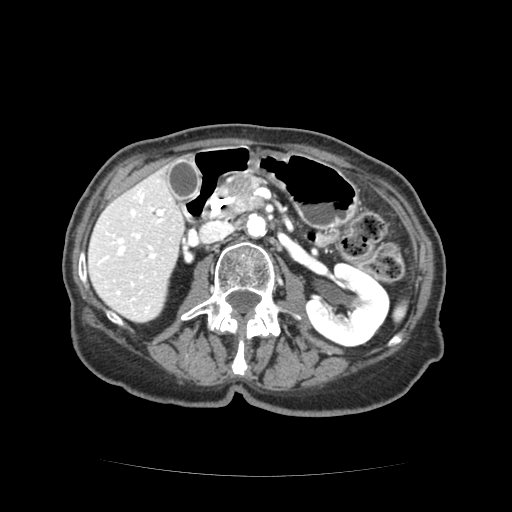

CT image

pancreas: x1=219, y1=175, x2=263, y2=213 | pancreatic tumor: x1=227, y1=178, x2=253, y2=207